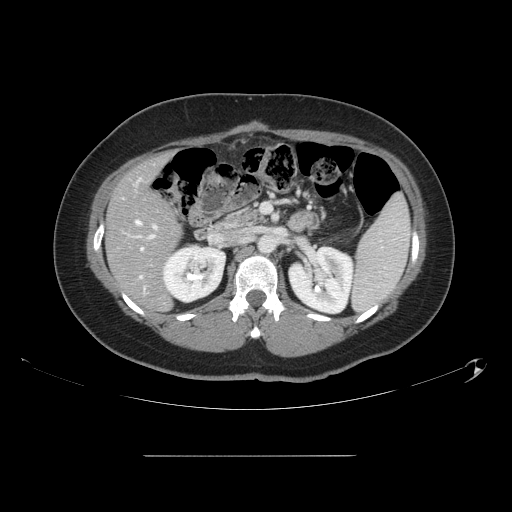

Image size 512x512. CT scan slice. Abdomen.
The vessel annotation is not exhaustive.
<segmentation>
  <hepatic_vessel>(left=144, top=288, right=144, bottom=291), (left=148, top=235, right=153, bottom=238), (left=136, top=220, right=140, bottom=224), (left=153, top=225, right=156, bottom=228), (left=141, top=248, right=143, bottom=249)</hepatic_vessel>
</segmentation>